Computed tomography; Slice index 63
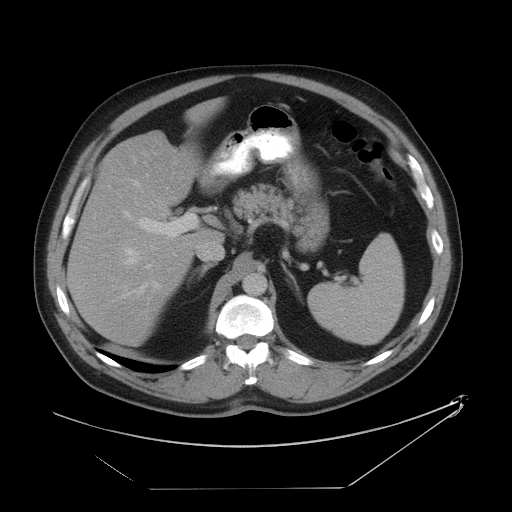 The spleen appears at x1=308 y1=234 x2=404 y2=344.